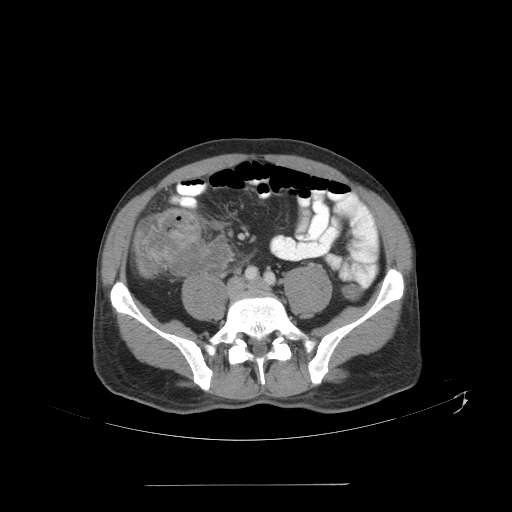 Image size 512x512; Computed tomography
colon tumor: (x1=133, y1=208, x2=204, y2=278)